Slice 56/174; Liver; CT 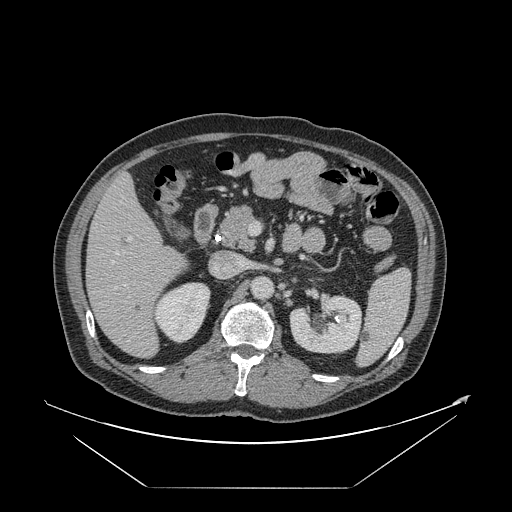

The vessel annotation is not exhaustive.
hepatic vessel: [x1=128, y1=237, x2=131, y2=240], [x1=112, y1=261, x2=114, y2=264], [x1=116, y1=252, x2=117, y2=254]